FLAIR magnetic resonance.
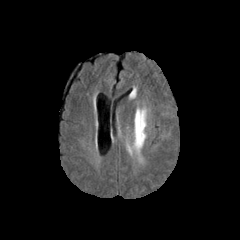
T1-weighted magnetic resonance.
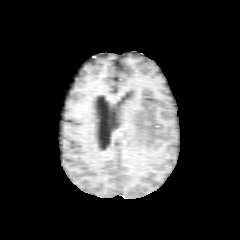
Post-contrast T1-weighted MR.
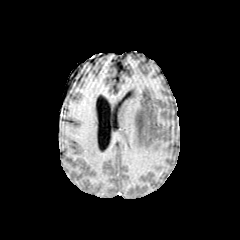
T2-weighted MR image.
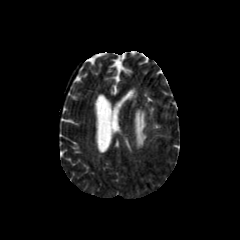
Head
The edema is at {"x1": 134, "y1": 108, "x2": 146, "y2": 149}.